Field of view 240x240 mm
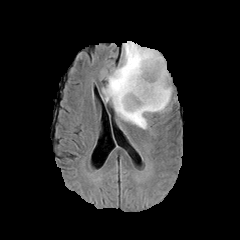
FLAIR magnetic resonance.
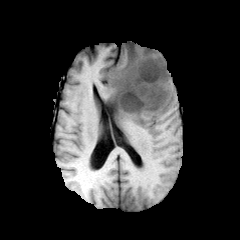
T1-weighted MRI of the same slice.
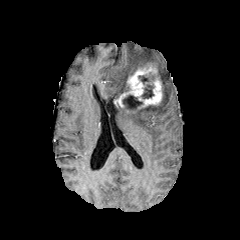
Post-contrast T1-weighted MR of the same slice.
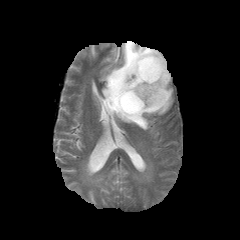
T2-weighted MRI.
Segmented structures:
• enhancing tumor: [113, 63, 162, 109]
• edema: [102, 41, 173, 129]
• non-enhancing tumor core: [123, 95, 142, 108], [142, 84, 153, 98], [138, 76, 150, 83]